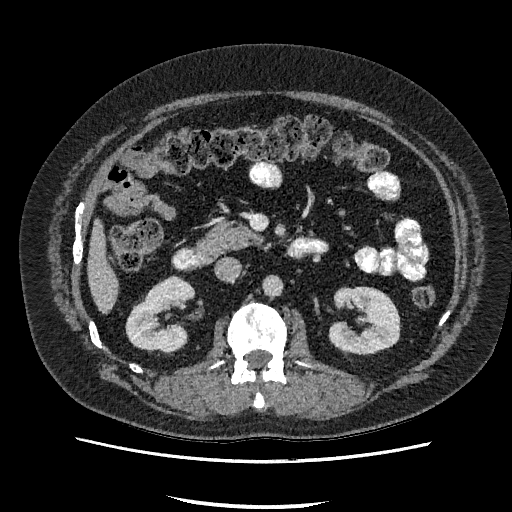
512x512. CT.

The liver is bounded by l=88, t=221, r=118, b=311. 2 kidney regions appear at l=127, t=278, r=192, b=351; l=330, t=287, r=398, b=352.